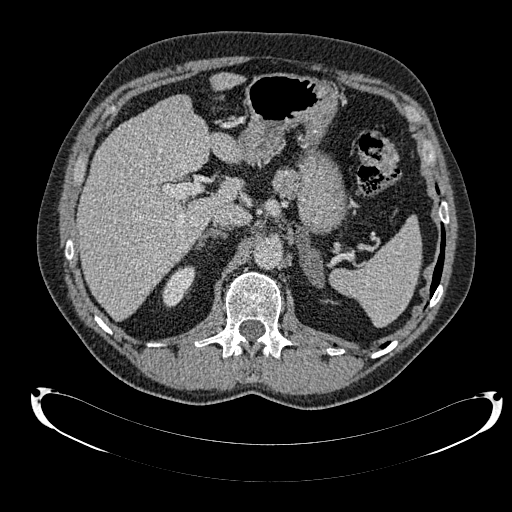

CT slice
- kidney: (163, 267, 194, 305)
- liver: (78, 96, 240, 319), (211, 73, 244, 90)